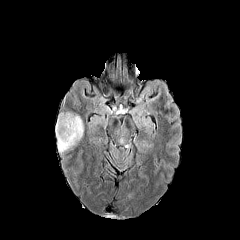
FLAIR MR.
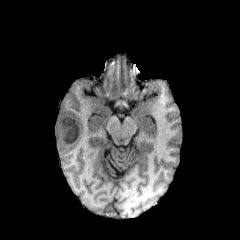
T1-weighted MRI of the same slice.
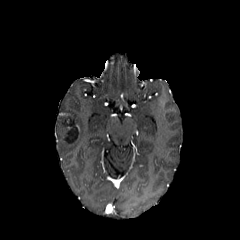
Post-contrast T1-weighted MR.
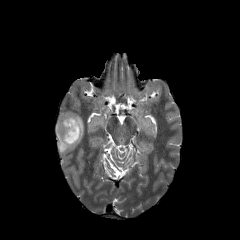
T2-weighted MR.
Brain | Image size 240x240
• non-enhancing tumor core: (left=58, top=114, right=78, bottom=143)
• edema: (left=56, top=114, right=83, bottom=154)